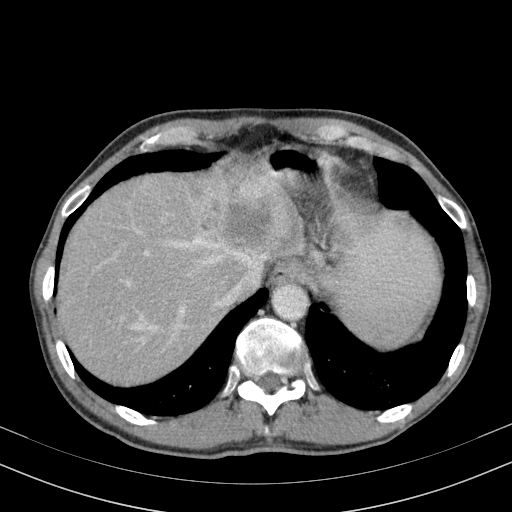
512x512; CT scan slice; Liver

liver:
  - 58:153:304:386
liver_lesion:
  - 224:204:271:240